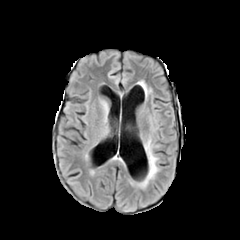
FLAIR magnetic resonance.
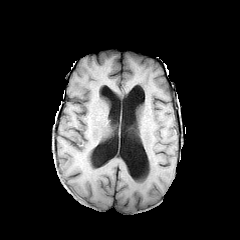
T1-weighted MRI.
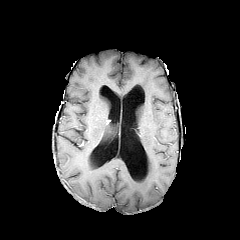
Post-contrast T1-weighted MR.
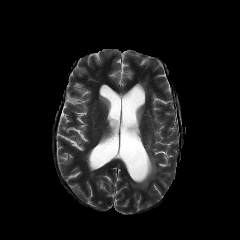
T2-weighted MR of the same slice.
2 edema regions appear at 137,138,159,187; 140,82,148,102.